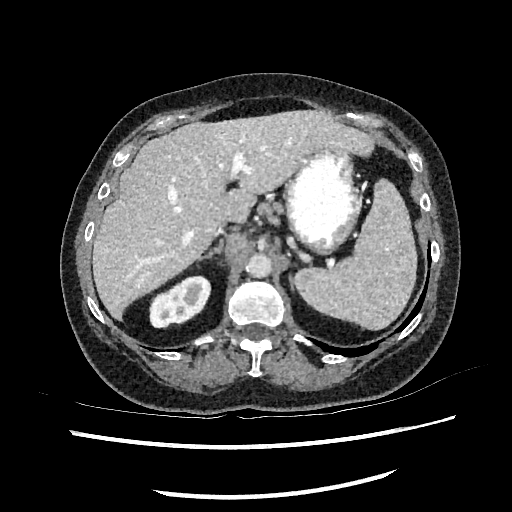 CT slice
• kidney: x1=150 y1=277 x2=209 y2=326
• liver: x1=93 y1=110 x2=374 y2=318